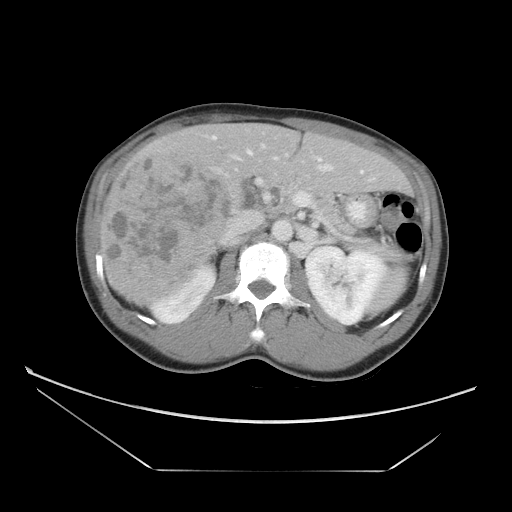

Computed tomography
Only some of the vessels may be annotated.
hepatic_vessel:
  - [x1=318, y1=166, x2=331, y2=168]
  - [x1=231, y1=154, x2=242, y2=160]
  - [x1=246, y1=149, x2=252, y2=155]
  - [x1=318, y1=158, x2=320, y2=160]
liver_tumor:
  - [x1=100, y1=146, x2=240, y2=305]